Head; Image width 240 mm
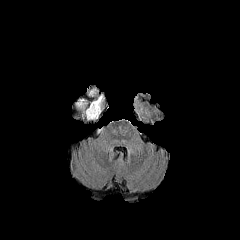
FLAIR MR image.
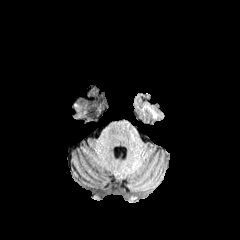
T1-weighted MRI of the same slice.
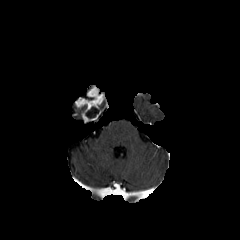
Post-contrast T1-weighted MR.
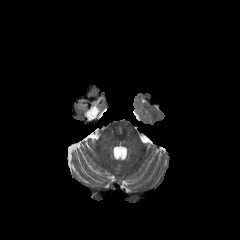
T2-weighted MR of the same slice.
Annotated regions:
* non-enhancing tumor core: [x1=72, y1=102, x2=87, y2=120], [x1=85, y1=106, x2=97, y2=119]
* enhancing tumor: [x1=75, y1=85, x2=108, y2=123]